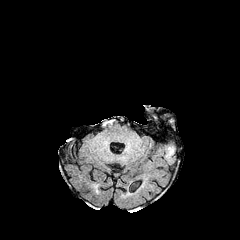
FLAIR MR image.
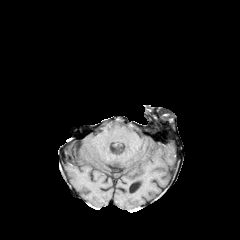
T1-weighted MRI.
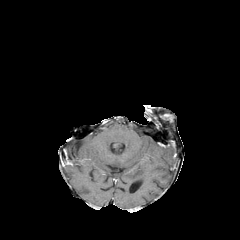
Post-contrast T1-weighted MR image.
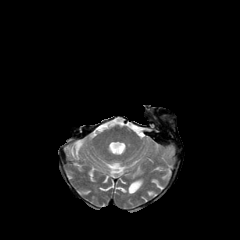
T2-weighted MR image.
Brain
edema:
  - <box>165,146,173,158</box>